Field of view 240x240 mm, 240x240
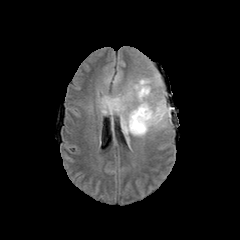
FLAIR MR.
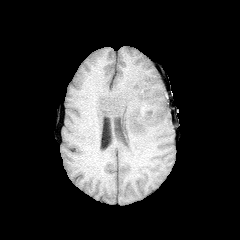
Same slice, T1-weighted magnetic resonance.
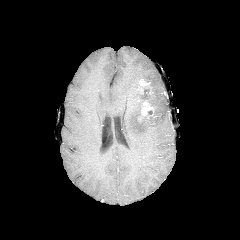
Post-contrast T1-weighted magnetic resonance of the same slice.
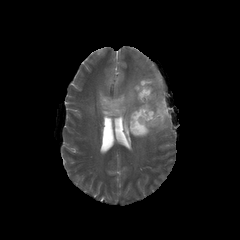
T2-weighted MRI.
The enhancing tumor lies within bbox(141, 101, 153, 115). 4 non-enhancing tumor core regions are bounded by bbox(137, 93, 149, 112); bbox(106, 93, 132, 111); bbox(134, 80, 151, 94); bbox(137, 109, 159, 124). The edema appears at bbox(98, 74, 170, 143).